FLAIR magnetic resonance.
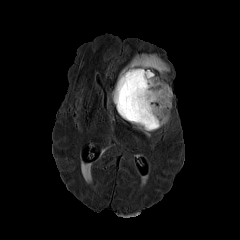
T1-weighted MRI.
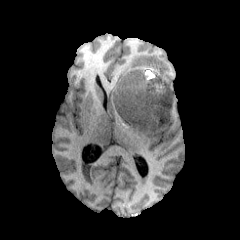
Post-contrast T1-weighted MR image.
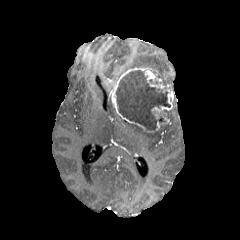
T2-weighted MRI.
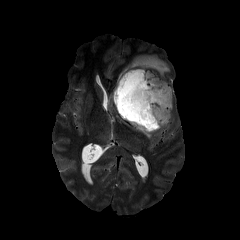
240x240 px
Enhancing tumor — box(111, 67, 164, 112); box(156, 114, 169, 128); box(151, 90, 174, 118); box(118, 113, 145, 131).
Non-enhancing tumor core — box(115, 70, 171, 131).
Edema — box(133, 126, 153, 138); box(119, 53, 170, 85).